CT image. Slice 111/135. 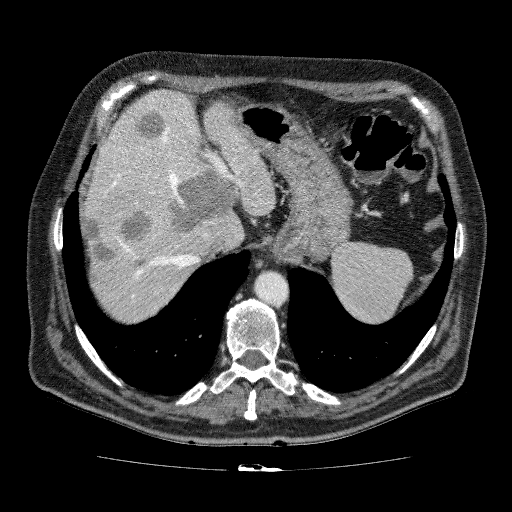 9 focal liver lesion regions are bounded by (83,212,117,285), (118,208,156,243), (133,109,164,141), (130,256,147,269), (183,94,193,106), (160,285,172,297), (166,165,234,235), (211,105,224,115), (148,282,156,290). 2 liver regions are bounded by (213,166,226,182), (83,89,276,323).